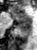
MRI slice; Hippocampus

Posterior hippocampus at <bbox>16, 23, 31, 31</bbox>.
Anterior hippocampus at <bbox>11, 12, 31, 22</bbox>.